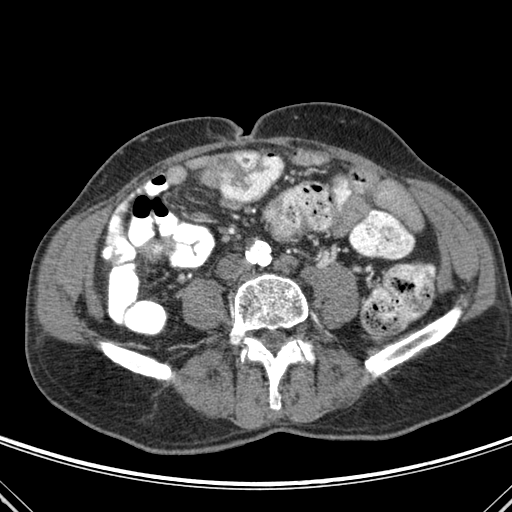

CT scan slice

bone: (100,342,174,379), (230,274,314,409), (365,307,461,376)